Brain
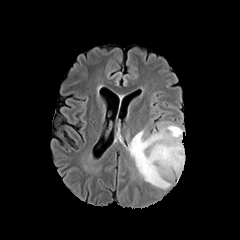
FLAIR magnetic resonance.
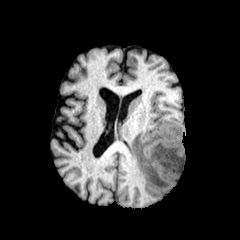
T1-weighted magnetic resonance.
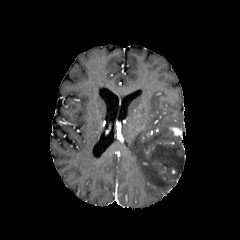
Same slice, post-contrast T1-weighted MRI.
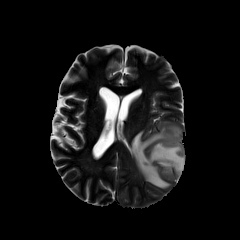
T2-weighted MR image.
enhancing tumor: bbox=[172, 128, 182, 137] | edema: bbox=[129, 121, 184, 188]